CT scan slice.
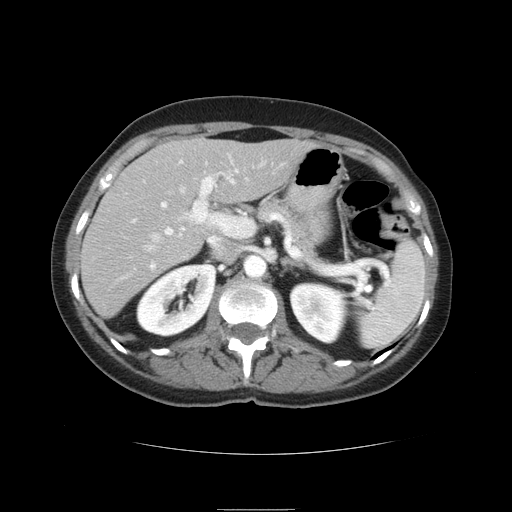 <segmentation>
  <spleen>rect(359, 242, 424, 348)</spleen>
</segmentation>